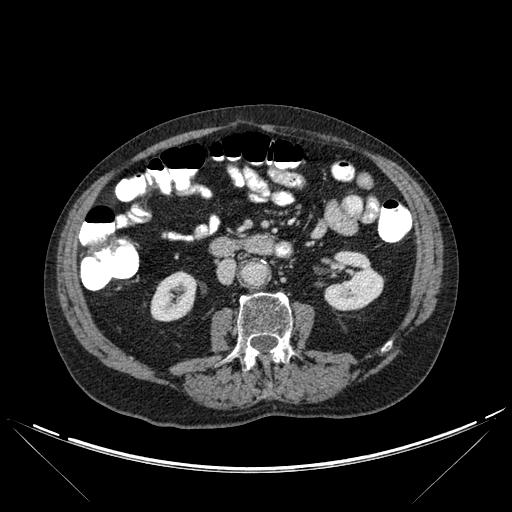
512x512 px. Computed tomography. Abdomen. Kidney: bbox(325, 251, 382, 310); bbox(151, 272, 196, 320).
Bone: bbox(228, 292, 292, 368); bbox(265, 383, 271, 395).